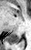 Magnetic resonance.
• posterior hippocampus: 6:34:20:43